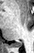
Hippocampus | MRI

- posterior hippocampus: left=12, top=42, right=21, bottom=47